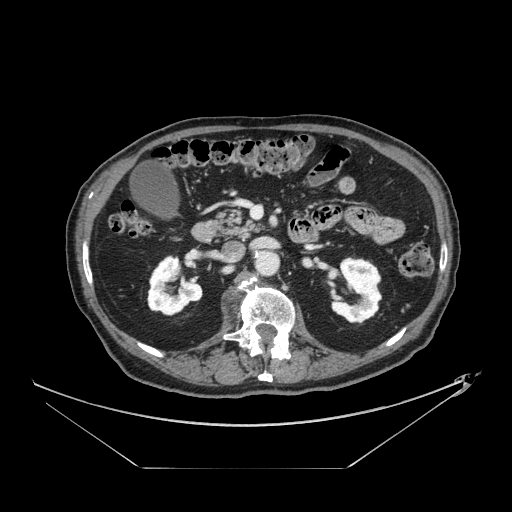 CT scan slice; 512x512
Annotated regions:
• pancreas: l=215, t=213, r=263, b=236